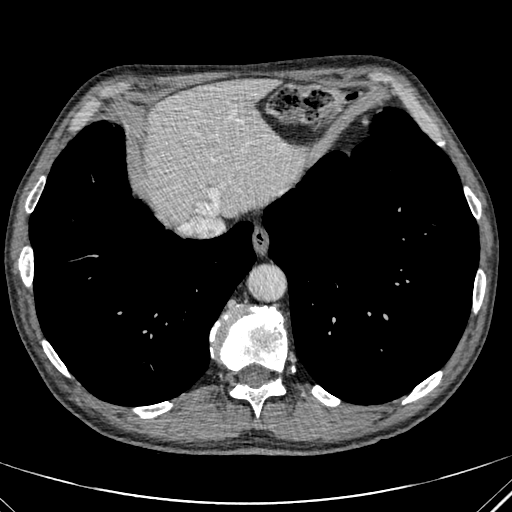

Abdomen; 512x512 px; CT image
Liver: bbox=[146, 79, 293, 220].